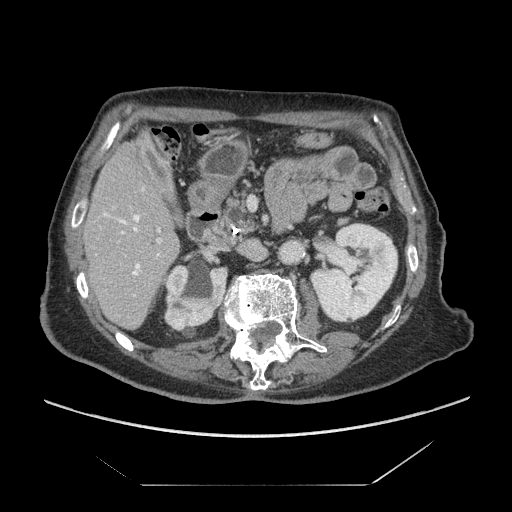

Image size 512x512. CT.

{
  "pancreas": [
    "left=307, top=213, right=355, bottom=234",
    "left=219, top=187, right=263, bottom=242"
  ]
}